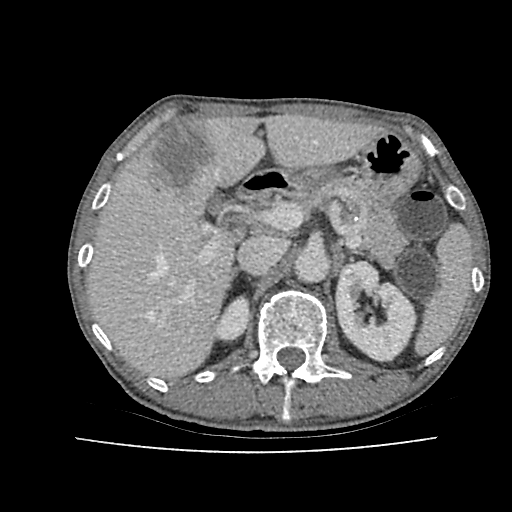
Image size 512x512 | CT scan slice
* kidney: [337, 262, 414, 360], [217, 299, 247, 338]
* liver: [90, 116, 380, 377]
* hepatic lesion: [147, 122, 212, 189]